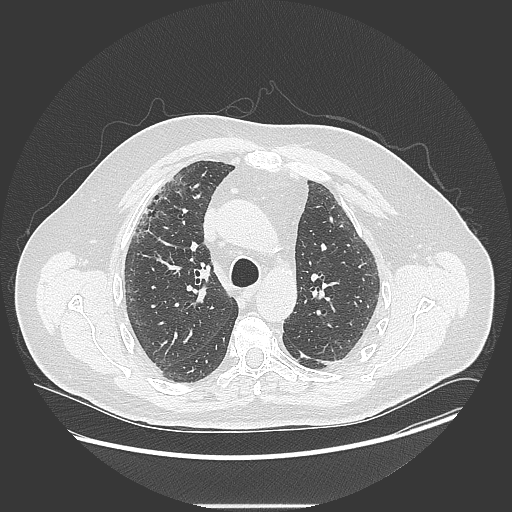

512x512 px. CT scan slice.
The lung tumor appears at l=290, t=345, r=313, b=360.